Image size 240x240
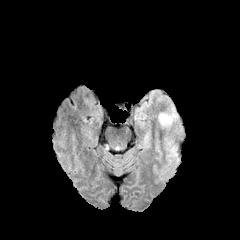
FLAIR MR image.
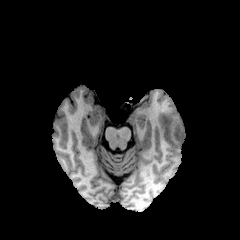
T1-weighted magnetic resonance.
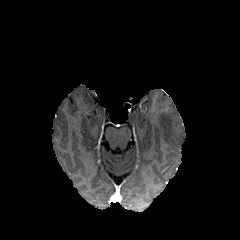
Post-contrast T1-weighted MRI of the same slice.
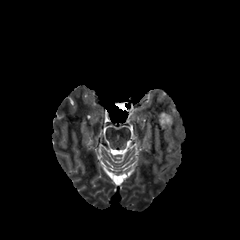
T2-weighted MRI of the same slice.
The edema is located at 158:113:172:125.